Slice 87/155. Brain.
FLAIR MR.
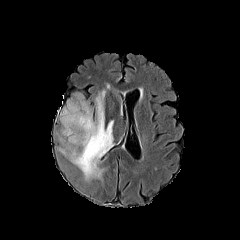
T1-weighted MR image.
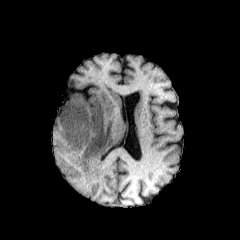
Post-contrast T1-weighted MR image.
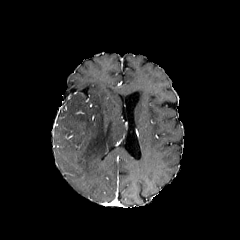
T2-weighted MR.
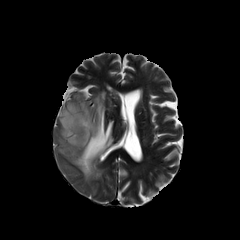
edema:
  - (59,83,114,183)